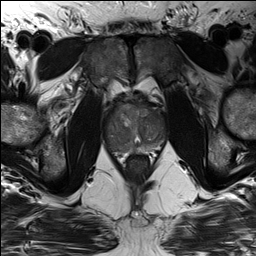
T2-weighted MRI.
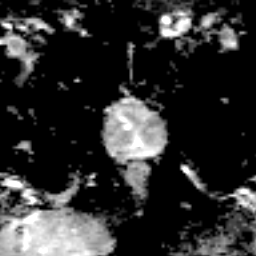
ADC MR image.
The prostate peripheral zone is at (112,141,162,154). The prostate transition zone is bounded by (107,104,164,150).